CT scan slice; Field of view 436x436 mm; Image size 512x512; Abdomen 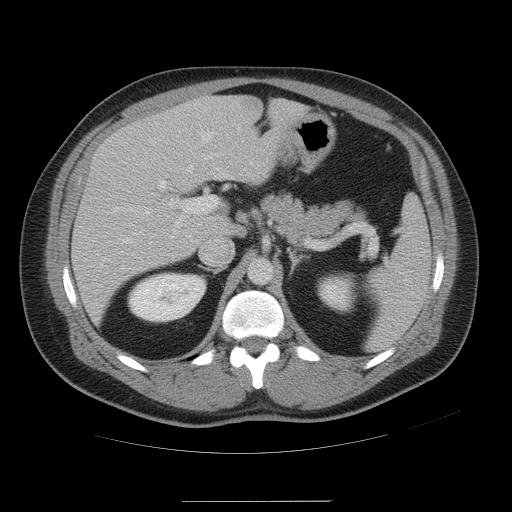

<segmentation>
  <spleen>(x1=367, y1=197, x2=429, y2=351)</spleen>
</segmentation>